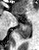 MR image. Posterior hippocampus: bounding box 16 21 30 38.
Anterior hippocampus: bounding box 24 16 25 18.